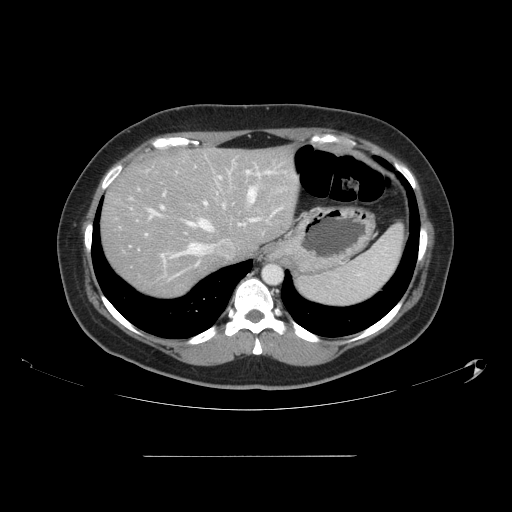 CT image
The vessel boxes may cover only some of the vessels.
15 hepatic vessel regions are bounded by rect(248, 218, 256, 221); rect(174, 243, 200, 256); rect(255, 172, 260, 176); rect(150, 210, 158, 217); rect(239, 223, 244, 225); rect(161, 254, 165, 263); rect(248, 187, 256, 201); rect(265, 170, 272, 173); rect(218, 176, 220, 177); rect(204, 202, 206, 204); rect(186, 219, 211, 229); rect(223, 203, 224, 205); rect(161, 206, 163, 208); rect(272, 209, 279, 214); rect(245, 170, 250, 173).